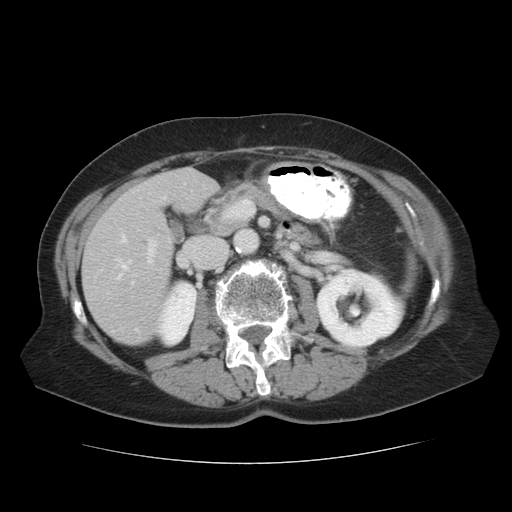

CT image, 512x512 px

<segmentation>
  <kidney>{"x1": 317, "y1": 269, "x2": 400, "y2": 345}, {"x1": 159, "y1": 283, "x2": 195, "y2": 343}</kidney>
  <liver>{"x1": 82, "y1": 167, "x2": 220, "y2": 348}</liver>
  <bone>{"x1": 432, "y1": 279, "x2": 438, "y2": 297}, {"x1": 213, "y1": 259, "x2": 293, "y2": 395}, {"x1": 73, "y1": 297, "x2": 86, "y2": 324}</bone>
</segmentation>